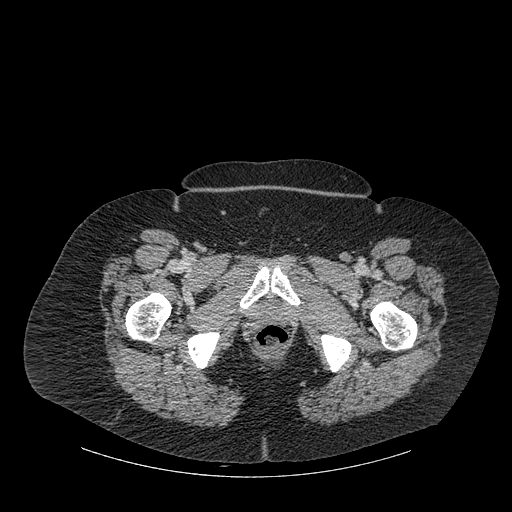
CT.

Bone: bounding box 187,332,219,368; 240,266,300,308; 321,334,351,371; 125,293,171,341; 370,302,417,350.